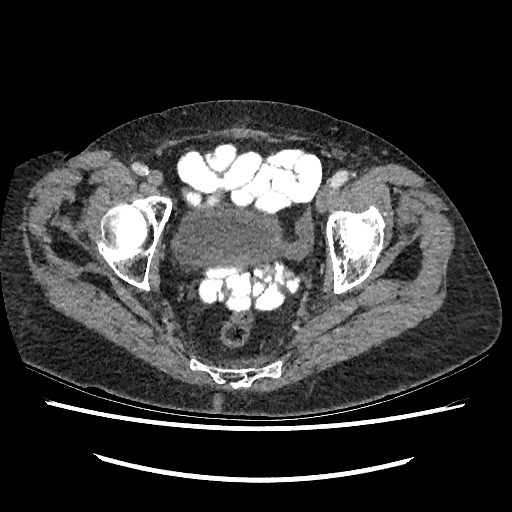

Computed tomography; 512x512 px
<segmentation>
  <urinary_bladder>174,197,285,270</urinary_bladder>
</segmentation>